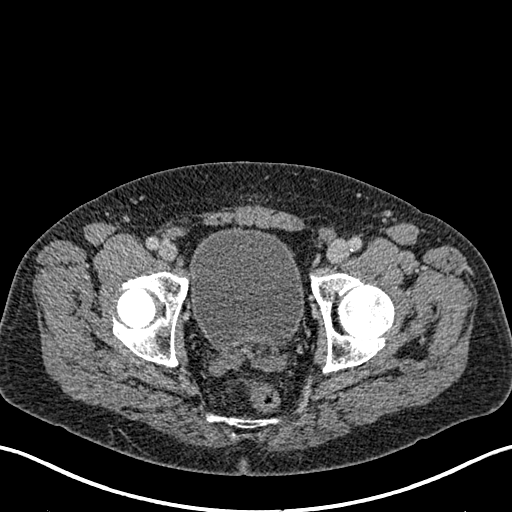
CT; Lower abdomen
Urinary bladder: bounding box x1=188 y1=228 x2=303 y2=343.